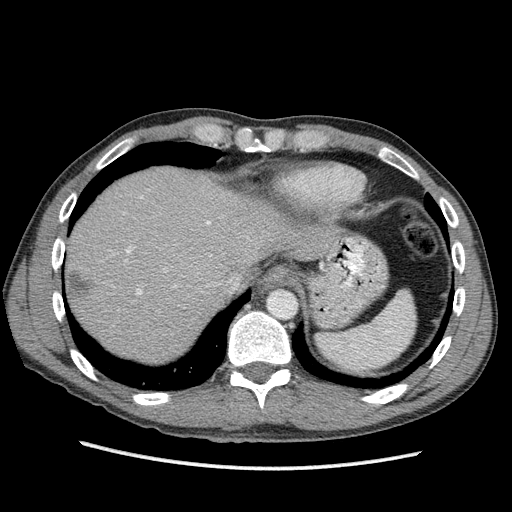 Abdomen | Computed tomography

The liver is located at 65,166,342,363. The hepatic lesion lies within 67,271,93,298.